FLAIR MR.
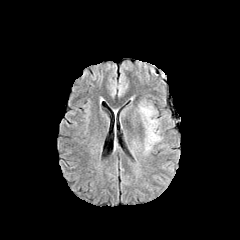
T1-weighted MRI.
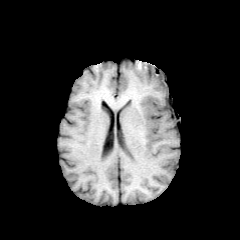
Post-contrast T1-weighted MRI.
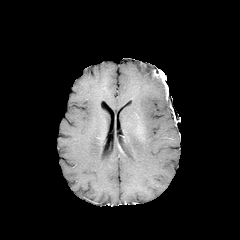
T2-weighted magnetic resonance.
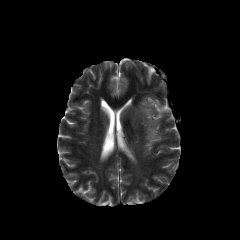
Segmented structures:
- edema: <bbox>138, 103, 162, 153</bbox>